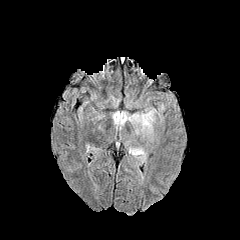
FLAIR MRI.
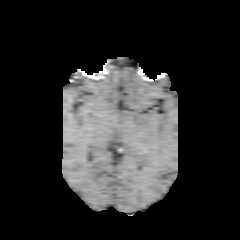
T1-weighted MR.
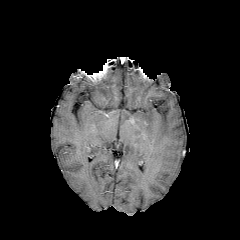
Post-contrast T1-weighted MRI.
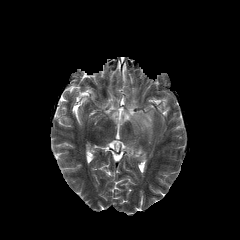
T2-weighted MRI.
240x240 px
The enhancing tumor appears at (128, 116, 148, 129). 5 edema regions are located at (109, 94, 121, 107), (126, 93, 138, 109), (132, 107, 157, 142), (125, 141, 148, 164), (111, 111, 132, 132).